FLAIR MR image.
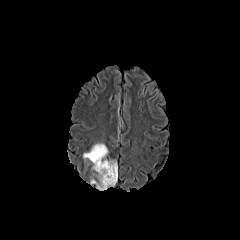
T1-weighted MR.
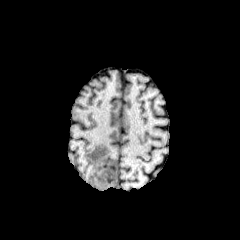
Post-contrast T1-weighted MR image.
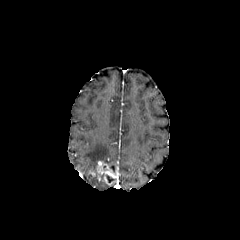
T2-weighted MR image.
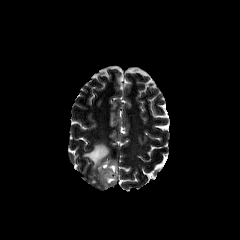
Head.
The enhancing tumor lies within (left=96, top=160, right=117, bottom=185). The edema is located at (left=83, top=143, right=109, bottom=169). 2 non-enhancing tumor core regions are located at (left=104, top=160, right=117, bottom=171), (left=91, top=163, right=106, bottom=184).